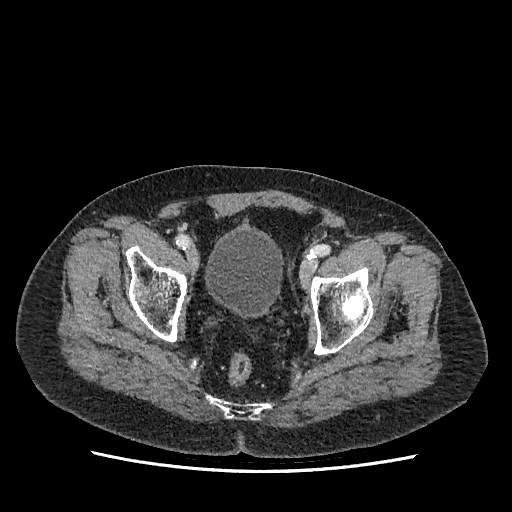 CT. Pelvis. <segmentation>
  <urinary_bladder><bbox>205, 230, 282, 314</bbox></urinary_bladder>
</segmentation>